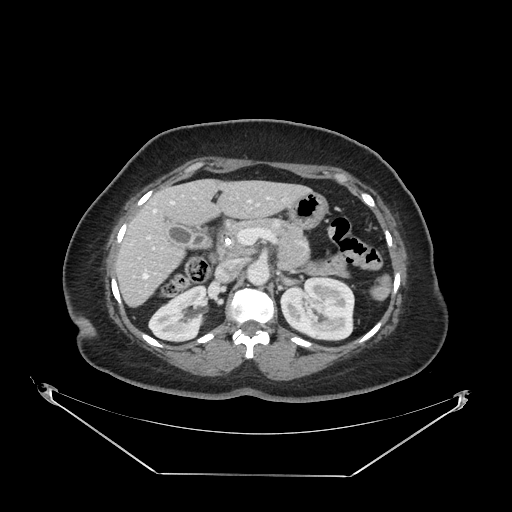 Computed tomography; 512x512 px

Segmented structures:
* pancreas: (left=227, top=219, right=311, bottom=270)